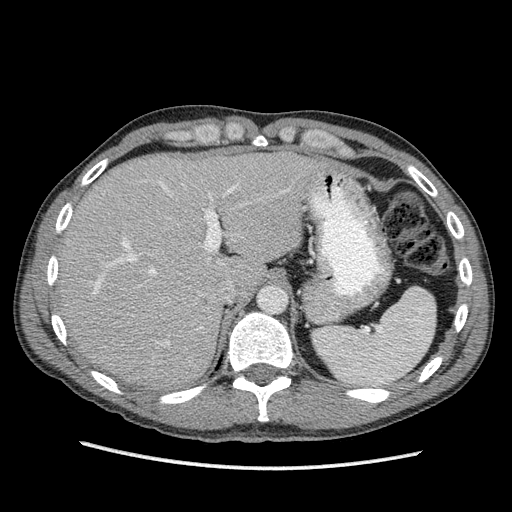 Computed tomography. Liver. The liver appears at <bbox>55, 146, 326, 390</bbox>.